FLAIR MR image.
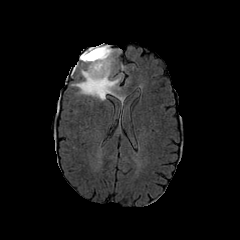
T1-weighted MR.
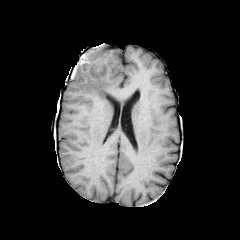
Post-contrast T1-weighted magnetic resonance.
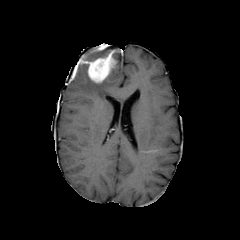
T2-weighted MRI.
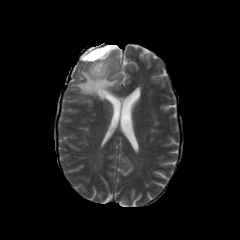
240x240. Head.
Enhancing tumor: [90, 44, 107, 52], [76, 49, 122, 83].
Non-enhancing tumor core: [84, 45, 120, 61], [112, 52, 120, 65], [89, 79, 105, 93].
Edema: [70, 63, 125, 103].